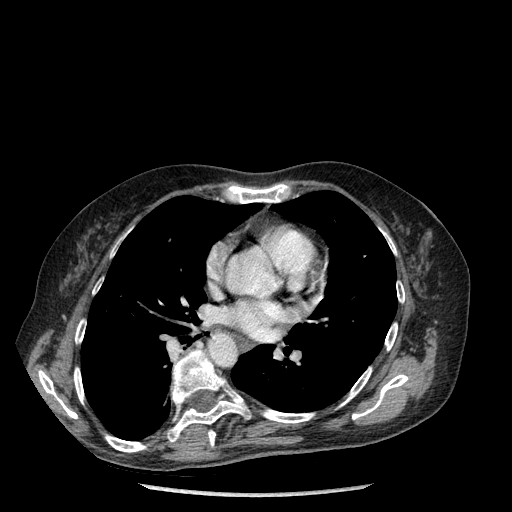

CT
2 lung regions appear at [x1=81, y1=196, x2=259, y2=440], [x1=231, y1=191, x2=397, y2=412]. 14 bone regions appear at [x1=396, y1=281, x2=404, y2=302], [x1=110, y1=230, x2=129, y2=257], [x1=207, y1=430, x2=215, y2=446], [x1=385, y1=323, x2=397, y2=350], [x1=340, y1=367, x2=371, y2=406], [x1=74, y1=367, x2=84, y2=403], [x1=75, y1=319, x2=86, y2=343], [x1=352, y1=374, x2=408, y2=419], [x1=105, y1=435, x2=146, y2=452], [x1=380, y1=228, x2=396, y2=254], [x1=226, y1=184, x2=288, y2=203], [x1=167, y1=348, x2=250, y2=441], [x1=38, y1=370, x2=77, y2=418], [x1=262, y1=410, x2=314, y2=423].